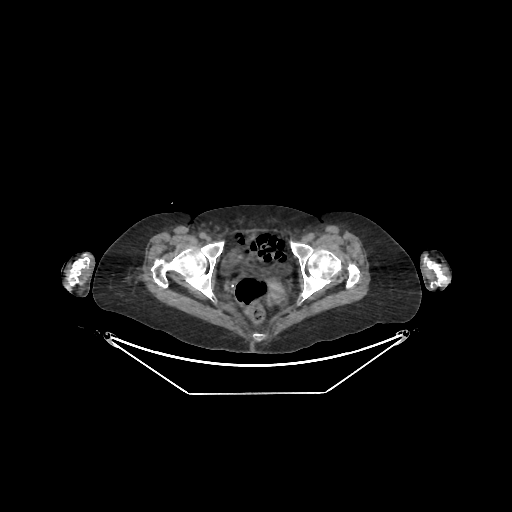

Pelvis | 512x512 | CT slice
• urinary bladder: 220, 234, 291, 278